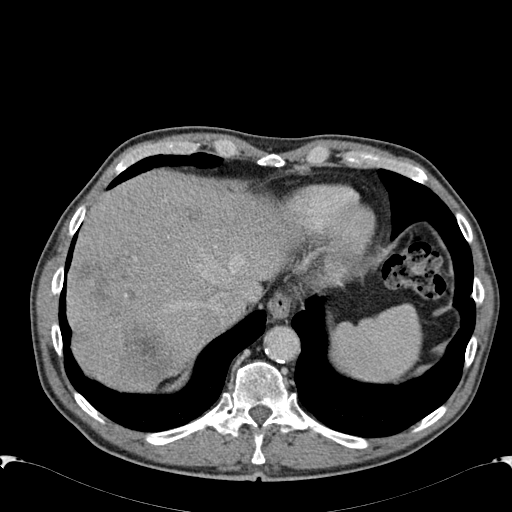 CT image
focal_liver_lesion:
  - left=124, top=326, right=172, bottom=378
  - left=81, top=260, right=114, bottom=307
liver:
  - left=321, top=273, right=341, bottom=286
  - left=66, top=171, right=293, bottom=392